Field of view 240x240 mm
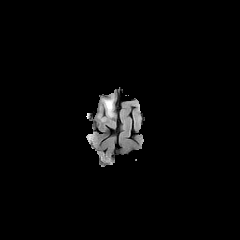
FLAIR MR.
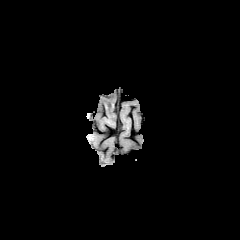
T1-weighted magnetic resonance.
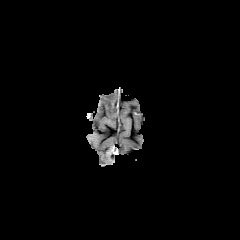
Post-contrast T1-weighted MRI.
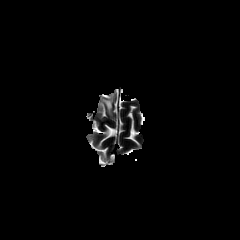
T2-weighted MRI.
Annotated regions:
- non-enhancing tumor core: rect(105, 100, 113, 115)
- edema: rect(99, 95, 114, 121)